FLAIR MR.
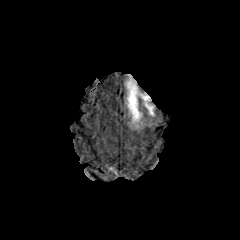
T1-weighted MR image.
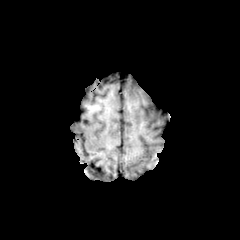
Post-contrast T1-weighted MR image.
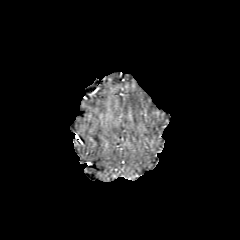
T2-weighted MRI.
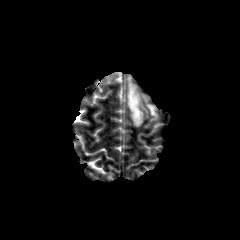
240x240.
<segmentation>
  <edema><box>126,78,153,124</box></edema>
</segmentation>